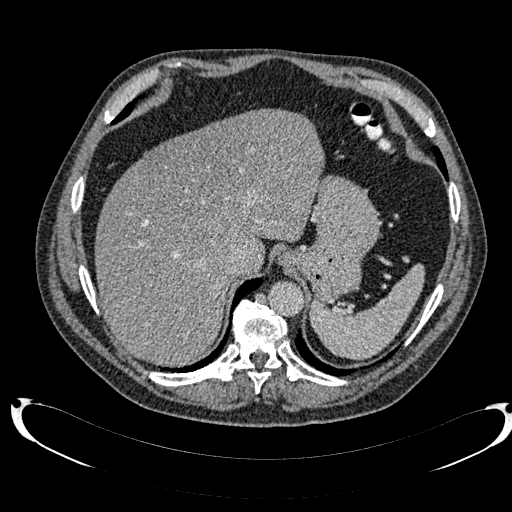
CT
2 liver regions are bounded by 95, 109, 323, 364; 147, 137, 179, 153. The liver lesion is bounded by 137, 116, 267, 220.